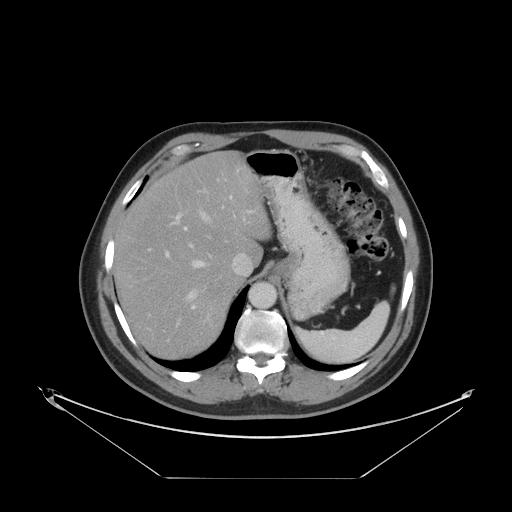

Abdomen, CT
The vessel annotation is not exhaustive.
<segmentation>
  <hepatic_vessel>246 210 251 212, 232 253 251 273, 190 244 191 246, 229 196 231 198, 184 227 186 229, 166 251 168 256, 192 305 195 308, 200 211 206 219, 173 214 180 224, 193 261 203 266, 187 291 195 299</hepatic_vessel>
</segmentation>